CT scan slice, Slice 425 of 908, Field of view 404x404 mm, 512x512 px

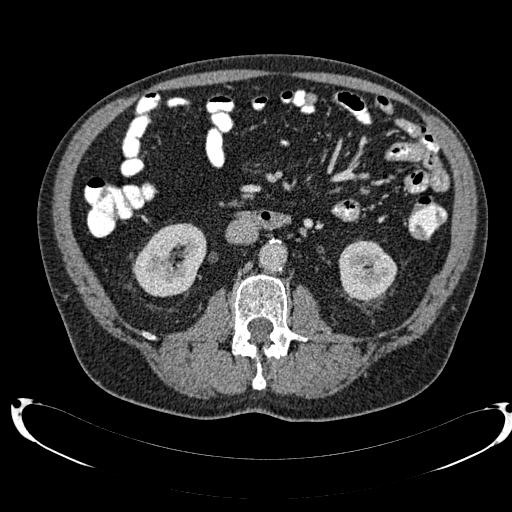 <segmentation>
  <kidney>[339, 241, 396, 301], [133, 223, 206, 296]</kidney>
</segmentation>